Computed tomography
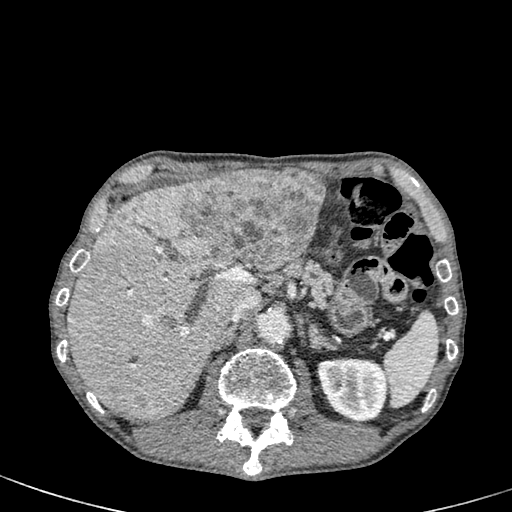

• kidney: bbox(318, 359, 391, 420)
• liver: bbox(67, 180, 249, 418)
• liver lesion: bbox(134, 394, 146, 408); bbox(161, 314, 177, 327); bbox(111, 227, 125, 238); bbox(181, 169, 326, 276)